FLAIR MR image.
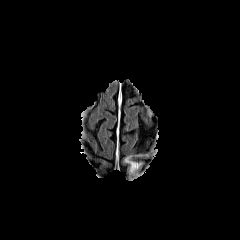
T1-weighted MRI.
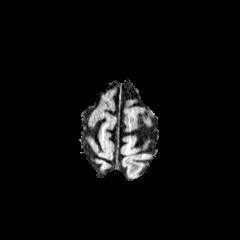
Post-contrast T1-weighted MR image.
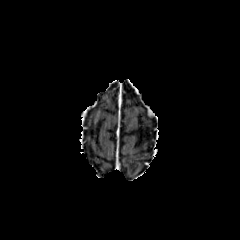
T2-weighted MR.
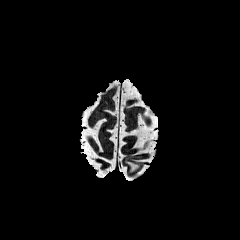
Image size 240x240
• edema: (124, 156, 141, 174)